Slice 116/155, Head
FLAIR MR.
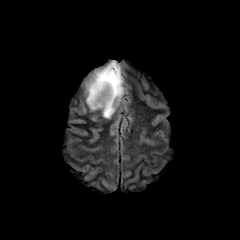
T1-weighted MRI.
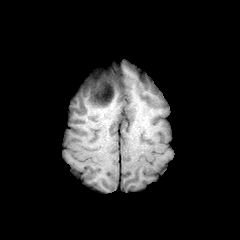
Post-contrast T1-weighted MRI.
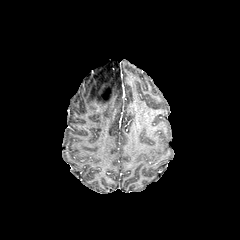
T2-weighted MR.
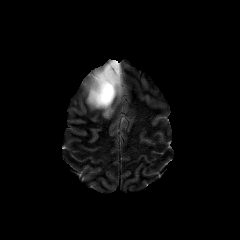
edema: 82, 60, 123, 118 | non-enhancing tumor core: 94, 79, 113, 107; 108, 63, 121, 79